512x512 | Field of view 350x350 mm | CT slice
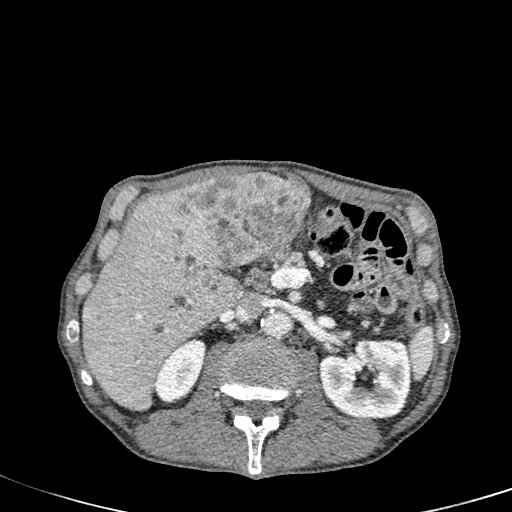 kidney:
  - region(154, 341, 204, 401)
  - region(320, 341, 410, 417)
liver:
  - region(82, 185, 241, 410)
focal_liver_lesion:
  - region(186, 271, 196, 281)
  - region(180, 174, 310, 273)
  - region(204, 274, 210, 283)